Brain. Field of view 240x240 mm. 240x240.
FLAIR magnetic resonance.
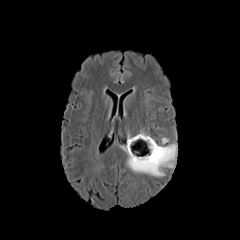
T1-weighted MRI.
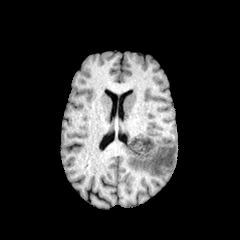
Post-contrast T1-weighted MR image.
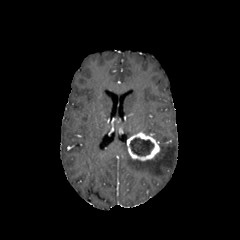
T2-weighted MRI.
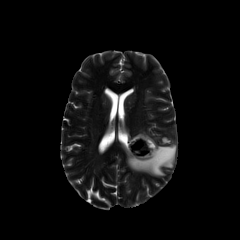
<segmentation>
  <enhancing_tumor>box(128, 131, 159, 160)</enhancing_tumor>
  <edema>box(126, 140, 177, 175)</edema>
  <non-enhancing_tumor_core>box(129, 137, 153, 156)</non-enhancing_tumor_core>
</segmentation>